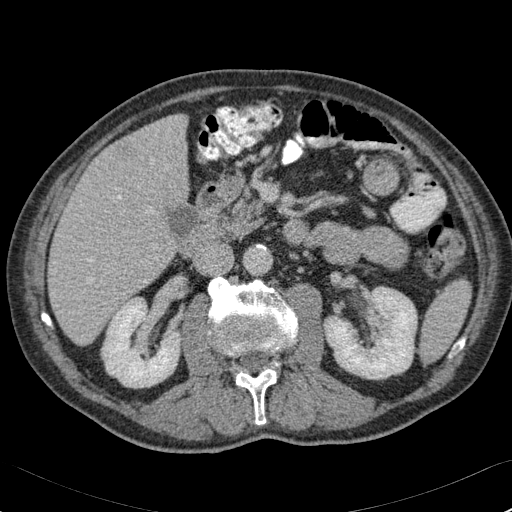
512x512 | CT image | Abdomen

The liver lesion is bounded by bbox=[116, 140, 138, 160]. The liver is bounded by bbox=[48, 115, 187, 345]. 2 kidney regions appear at bbox=[102, 297, 180, 387]; bbox=[324, 287, 416, 379].